Brain, 240x240
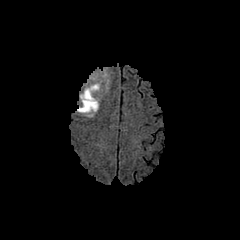
FLAIR MR image.
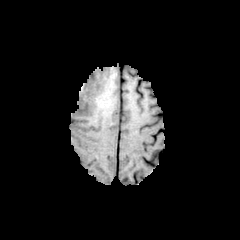
T1-weighted MR image.
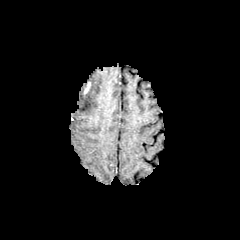
Post-contrast T1-weighted MR image.
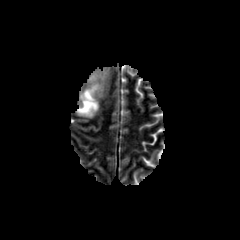
Same slice, T2-weighted MR image.
The edema is located at 77 82 100 117.